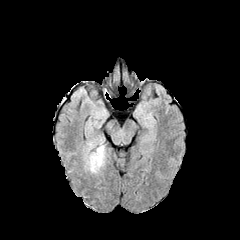
FLAIR magnetic resonance.
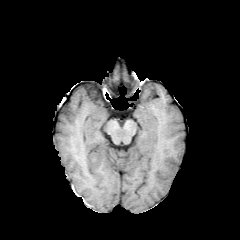
T1-weighted MR image.
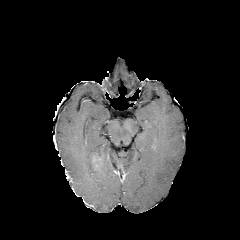
Post-contrast T1-weighted MR of the same slice.
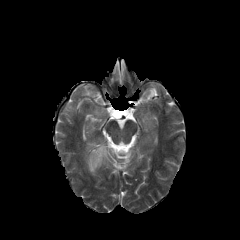
T2-weighted magnetic resonance of the same slice.
Brain.
edema:
  - x1=81 y1=140 x2=109 y2=175
enhancing_tumor:
  - x1=92 y1=155 x2=103 y2=169